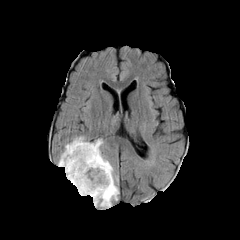
FLAIR MR.
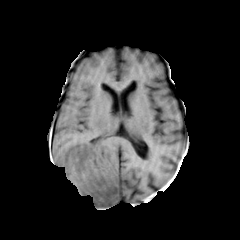
T1-weighted MR of the same slice.
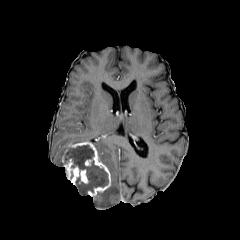
Post-contrast T1-weighted MR image.
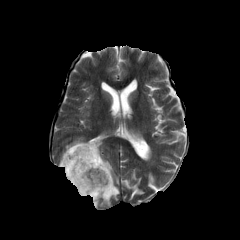
T2-weighted MR of the same slice.
Brain
enhancing tumor: 70,142,111,199; 64,158,87,184 | edema: 58,144,92,165; 93,138,119,209; 69,137,86,144; 75,166,107,195 | non-enhancing tumor core: 90,182,104,191; 68,151,94,170